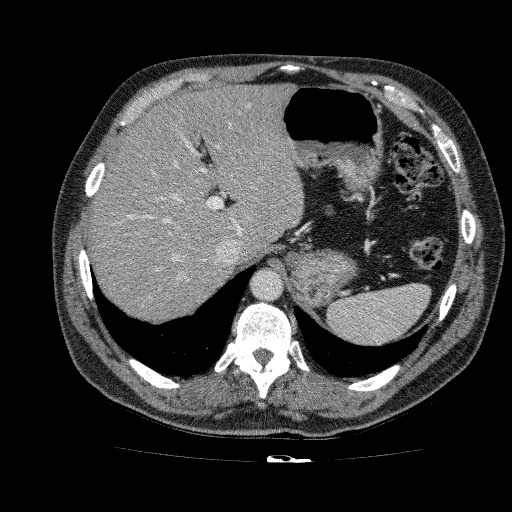 Computed tomography
Liver = x1=86, y1=83, x2=303, y2=321.